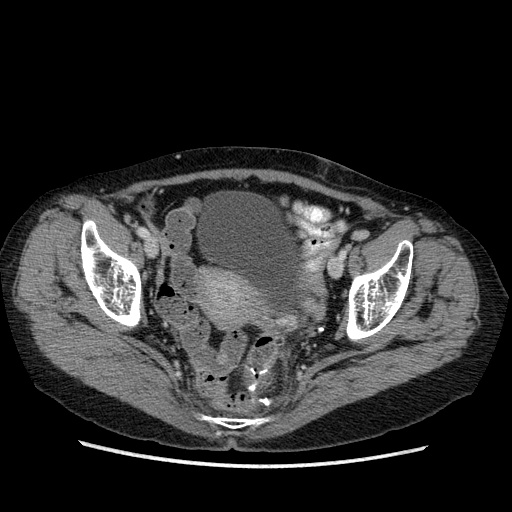 512x512; Computed tomography
The urinary bladder is located at 195 190 304 293.